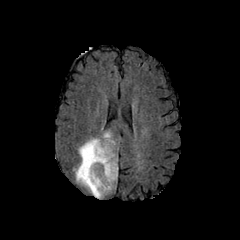
FLAIR MRI.
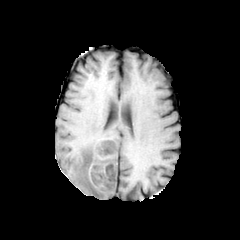
T1-weighted MR image.
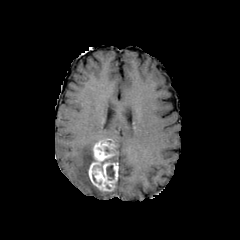
Post-contrast T1-weighted magnetic resonance.
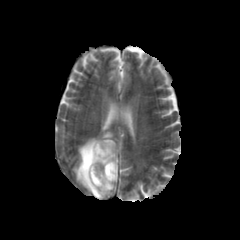
Same slice, T2-weighted MR.
Non-enhancing tumor core: bounding box 106, 165, 114, 177.
Edema: bounding box 73, 137, 103, 198; 102, 131, 112, 138.
Enhancing tumor: bounding box 88, 138, 118, 192.